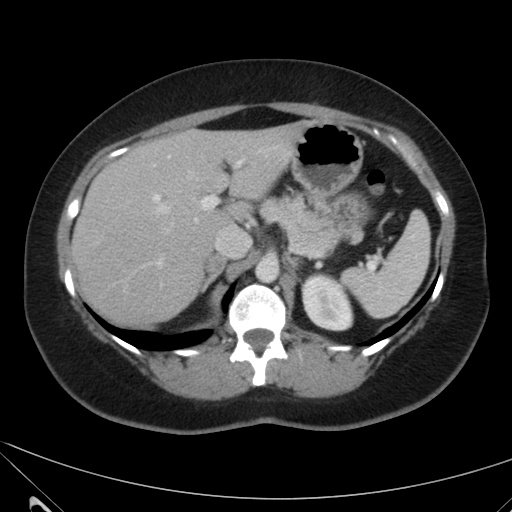
Computed tomography. Image size 512x512.
Annotated regions:
• kidney: (304,277,350,329)
• liver: (69,125,300,323)